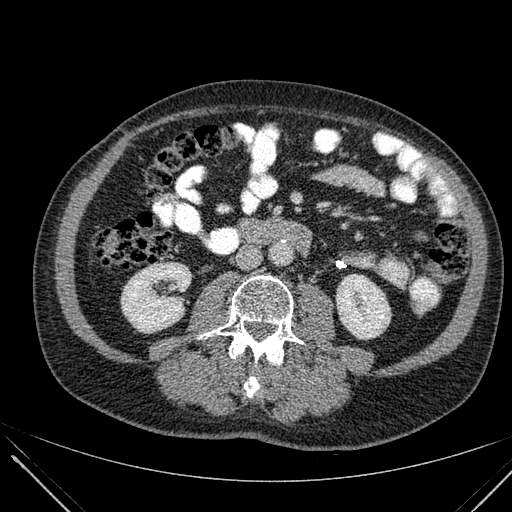

CT; Abdomen
Kidney = [336,274,390,338], [121,263,190,332].